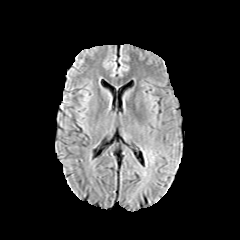
FLAIR MR.
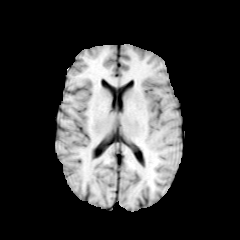
T1-weighted MRI of the same slice.
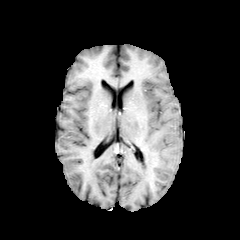
Post-contrast T1-weighted MR image.
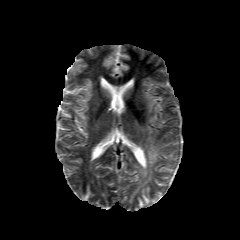
Same slice, T2-weighted magnetic resonance.
240x240
Edema = [144, 148, 155, 165].